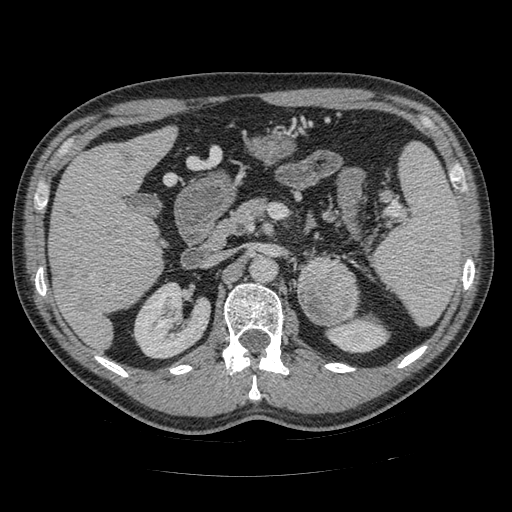

CT scan slice

The pancreatic tumor is located at x1=299 y1=258 x2=357 y2=325. 2 pancreas regions are located at x1=301 y1=257 x2=325 y2=272, x1=229 y1=199 x2=264 y2=233.